Slice 16 of 26; MRI slice; Medial temporal lobe; Field of view 37 mm wide, 1.00 mm slice spacing
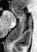 Annotated regions:
- anterior hippocampus: <box>12,8,25,18</box>
- posterior hippocampus: <box>8,19,25,42</box>